Computed tomography

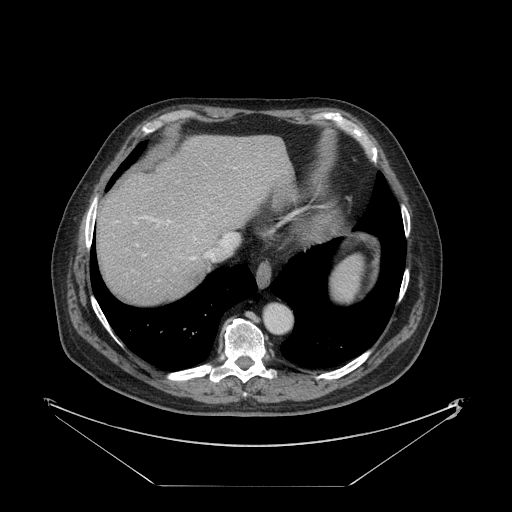
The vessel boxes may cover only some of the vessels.
Hepatic vessel = left=136, top=244, right=137, bottom=245.
Liver tumor = left=186, top=273, right=199, bottom=284.